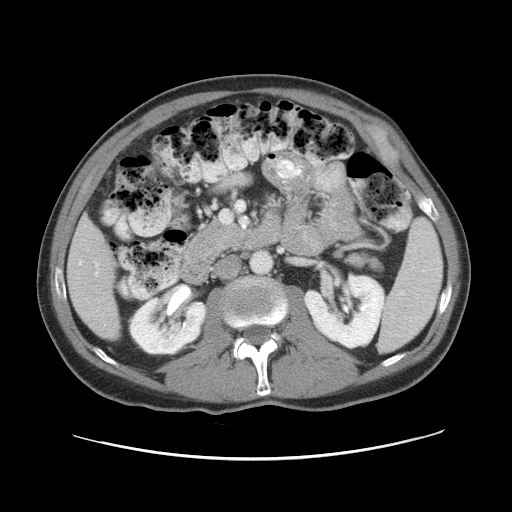 Liver, CT
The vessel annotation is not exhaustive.
Hepatic vessel: x1=80, y1=261, x2=81, y2=264; x1=95, y1=271, x2=97, y2=275; x1=95, y1=263, x2=97, y2=266.